CT scan slice; Liver; 512x512; Slice 31/45 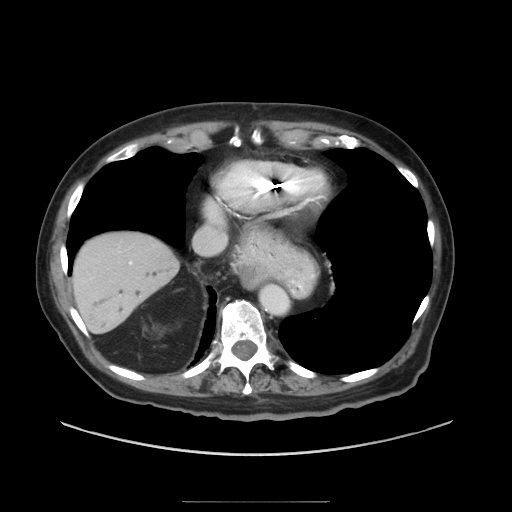
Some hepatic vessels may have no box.
The hepatic vessel is at x1=130 y1=262 x2=132 y2=263.